Magnetic resonance, Slice 61/110, 320x320 px, Heart
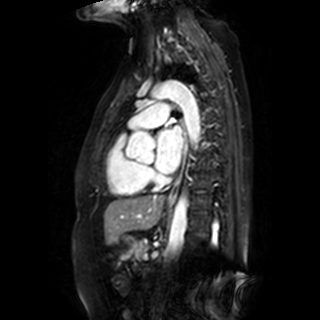 Left atrium: rect(155, 125, 182, 173).